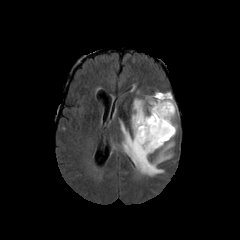
FLAIR MR.
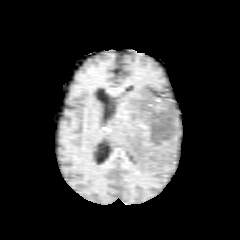
T1-weighted MR image.
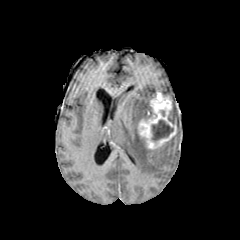
Post-contrast T1-weighted MRI.
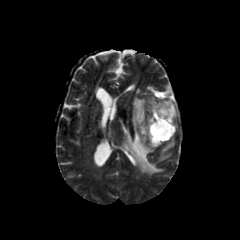
T2-weighted MRI.
Head
Non-enhancing tumor core = left=152, top=119, right=173, bottom=141.
Edema = left=121, top=98, right=174, bottom=175.
Enhancing tumor = left=137, top=92, right=177, bottom=149.